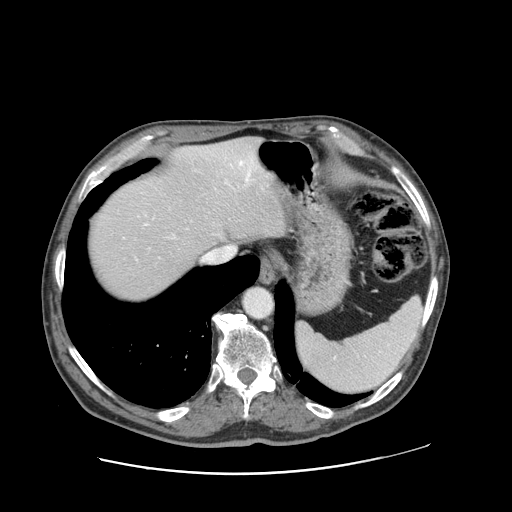
Liver. CT. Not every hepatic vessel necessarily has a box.
Hepatic vessel: bounding box box=[240, 161, 243, 165]; box=[247, 169, 249, 178]; box=[251, 160, 252, 162].